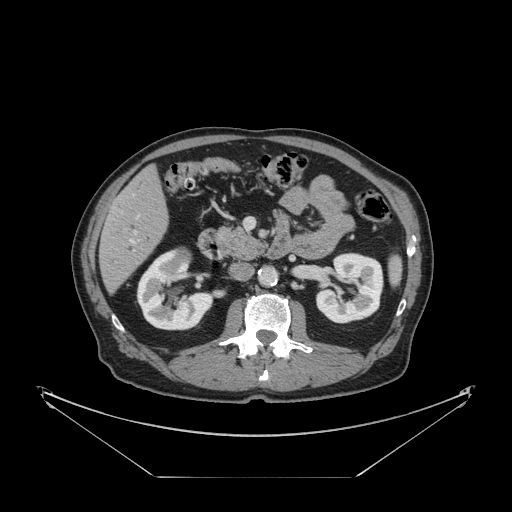 512x512; CT scan slice
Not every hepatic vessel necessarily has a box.
4 hepatic vessel regions appear at 134, 231, 135, 233; 130, 240, 134, 242; 136, 239, 138, 240; 137, 215, 138, 217.